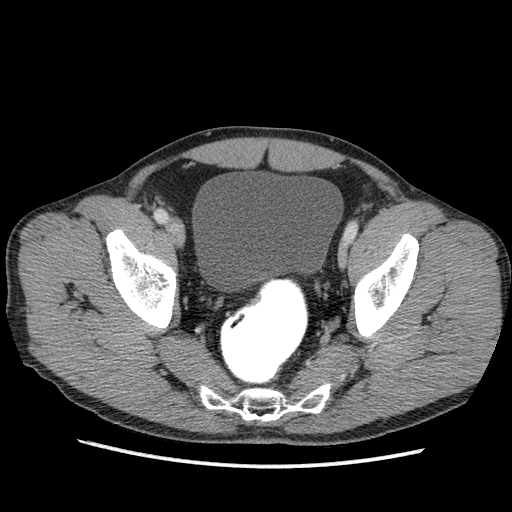 CT slice; Lower abdomen; 512x512 px
urinary_bladder:
  - 192 170 343 291